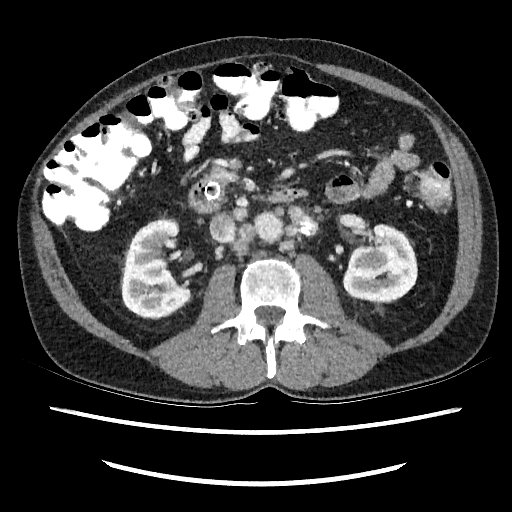
Abdomen. Computed tomography. Kidney = box=[344, 225, 416, 300]; box=[122, 220, 190, 317].